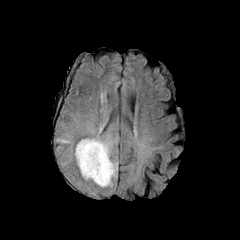
FLAIR magnetic resonance.
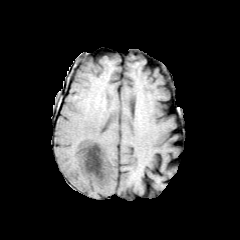
T1-weighted MR image of the same slice.
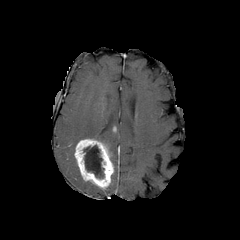
Same slice, post-contrast T1-weighted MR image.
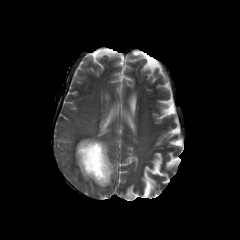
T2-weighted MRI.
Image size 240x240
Non-enhancing tumor core = <bbox>83, 145, 104, 178</bbox>.
Enhancing tumor = <bbox>74, 138, 114, 188</bbox>.
Edema = <bbox>85, 180, 103, 195</bbox>, <bbox>54, 105, 119, 189</bbox>.